Hippocampus | MR 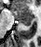 • posterior hippocampus: [x1=19, y1=20, x2=31, y2=26]
• anterior hippocampus: [x1=11, y1=9, x2=32, y2=19]